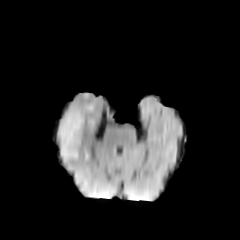
FLAIR MRI.
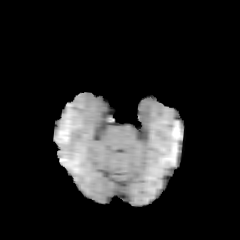
T1-weighted magnetic resonance.
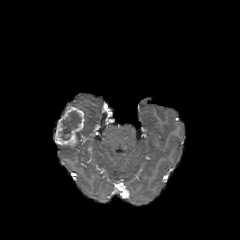
Post-contrast T1-weighted MR.
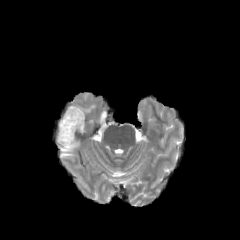
T2-weighted MR.
240x240; Head
2 edema regions are located at bbox=[61, 150, 77, 160]; bbox=[70, 105, 94, 113]. The enhancing tumor lies within bbox=[54, 106, 84, 146]. The non-enhancing tumor core appears at bbox=[59, 110, 81, 140].